CT scan slice

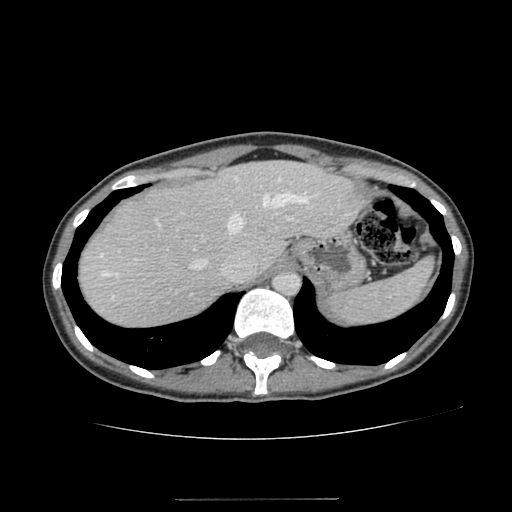
Liver = 79:161:365:327.